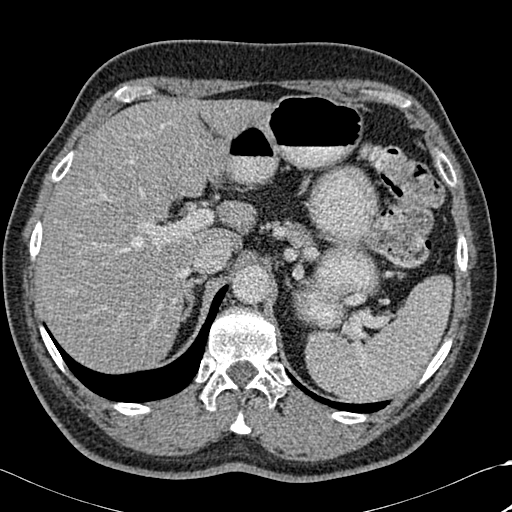
Abdomen. Computed tomography.
Bone at 457, 236, 467, 270; 52, 162, 67, 180; 231, 413, 249, 433; 114, 403, 148, 415; 448, 171, 455, 184; 30, 223, 41, 256; 41, 328, 63, 369; 196, 308, 290, 408; 332, 412, 365, 423; 421, 340, 450, 382.
Liver at 38, 100, 268, 373; 231, 205, 253, 233.
Lung at 54, 285, 227, 402; 287, 371, 389, 412.